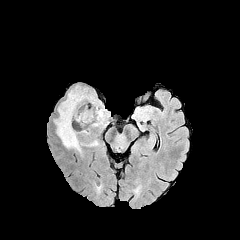
FLAIR MR image.
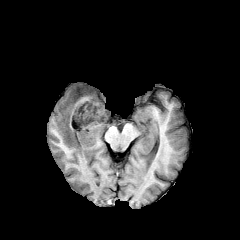
T1-weighted MRI.
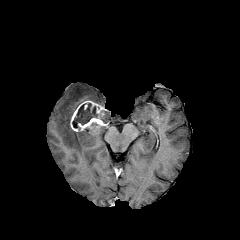
Post-contrast T1-weighted MRI.
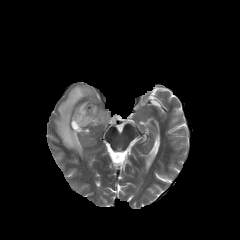
T2-weighted magnetic resonance of the same slice.
240x240 px
Enhancing tumor: (70, 101, 108, 131).
Edema: (54, 85, 99, 156).
Non-enhancing tumor core: (72, 103, 97, 127), (84, 123, 97, 132).